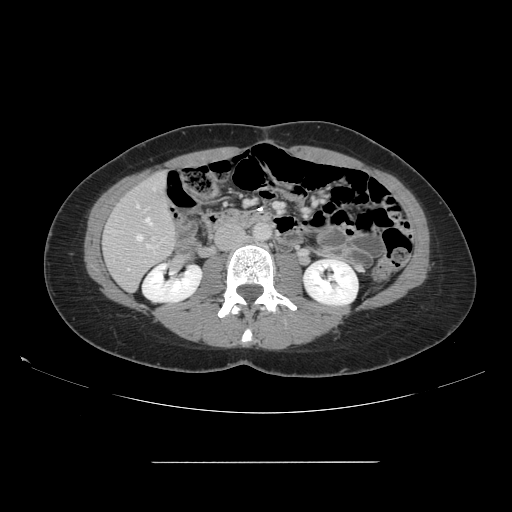
Liver. CT slice.
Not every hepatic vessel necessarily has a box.
hepatic_vessel:
  - bbox(147, 245, 155, 249)
  - bbox(154, 187, 154, 190)
  - bbox(152, 237, 154, 239)
  - bbox(136, 234, 142, 240)
  - bbox(137, 205, 138, 207)
  - bbox(146, 218, 151, 224)